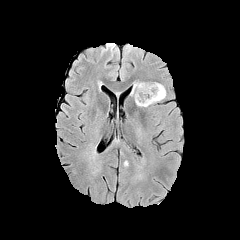
FLAIR MR image.
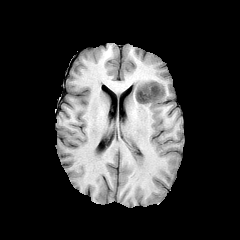
T1-weighted MRI.
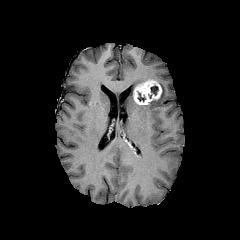
Post-contrast T1-weighted MRI.
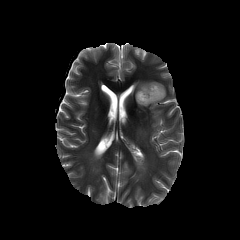
Same slice, T2-weighted MRI.
240x240.
{"enhancing_tumor": ["<bbox>133, 79, 161, 104</bbox>"], "edema": ["<bbox>129, 80, 144, 96</bbox>", "<bbox>135, 156, 145, 175</bbox>", "<bbox>149, 82, 166, 104</bbox>"], "non-enhancing_tumor_core": ["<bbox>136, 91, 145, 101</bbox>", "<bbox>148, 84, 158, 98</bbox>"]}